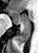

Hippocampus; Magnetic resonance
The posterior hippocampus lies within box=[15, 27, 30, 45]. The anterior hippocampus appears at box=[9, 10, 30, 26].